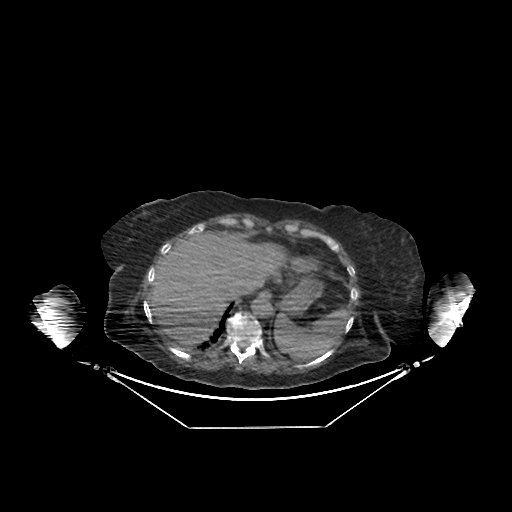
CT scan slice.
liver:
  - bbox=[151, 228, 282, 351]